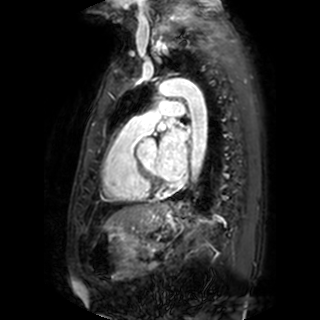 MRI. <segmentation>
  <left_atrium>x1=155 y1=129 x2=187 y2=181, x1=166 y1=117 x2=175 y2=126</left_atrium>
</segmentation>